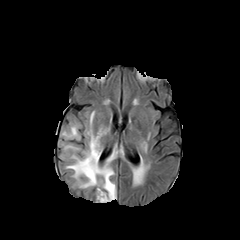
FLAIR MR image.
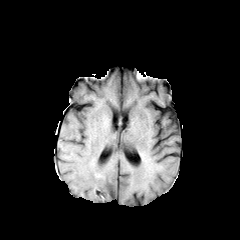
T1-weighted MRI of the same slice.
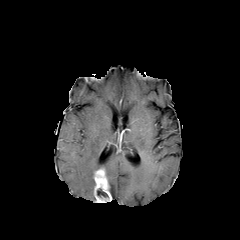
Post-contrast T1-weighted MR image.
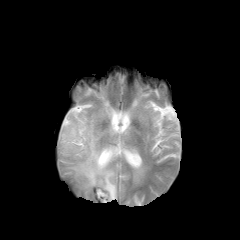
T2-weighted magnetic resonance.
Annotated regions:
- edema: x1=89, y1=112, x2=94, y2=127; x1=62, y1=123, x2=123, y2=199; x1=135, y1=169, x2=141, y2=180
- enhancing tumor: x1=94, y1=167, x2=111, y2=200
- non-enhancing tumor core: x1=106, y1=175, x2=113, y2=200; x1=96, y1=188, x2=108, y2=197